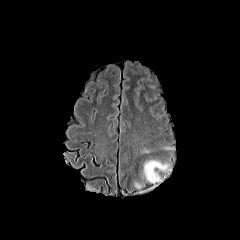
FLAIR MR.
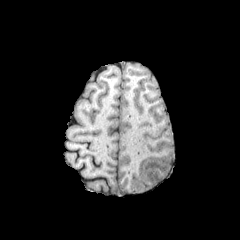
Same slice, T1-weighted MR image.
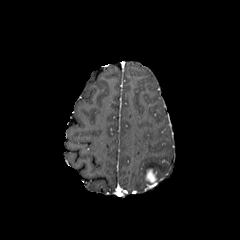
Post-contrast T1-weighted MRI.
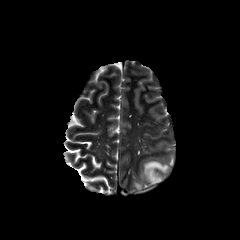
T2-weighted MR.
Brain
The enhancing tumor lies within region(145, 168, 157, 185). The edema is located at region(143, 160, 168, 173).